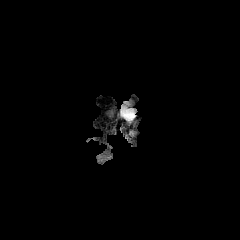
FLAIR magnetic resonance.
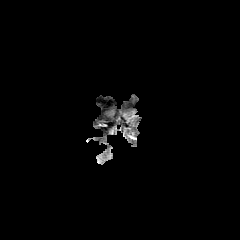
T1-weighted magnetic resonance.
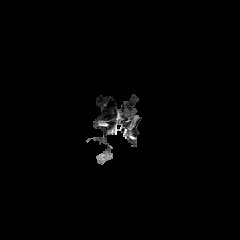
Post-contrast T1-weighted MR image of the same slice.
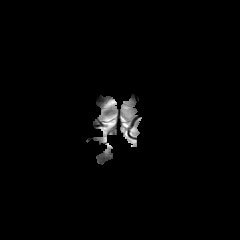
T2-weighted MRI of the same slice.
Edema = 121,106,135,121.